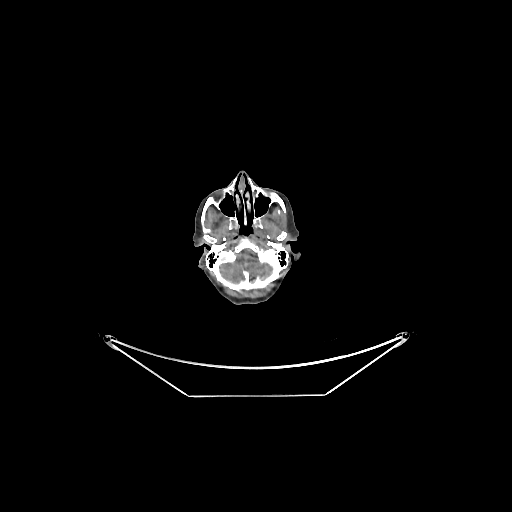
CT image

• brain: 219,248,272,282